CT scan slice, Slice 78 of 168, 512x512 px

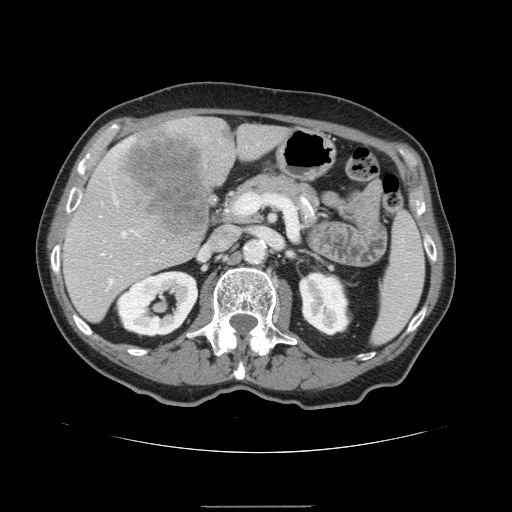 The spleen appears at bbox=[373, 214, 423, 342].